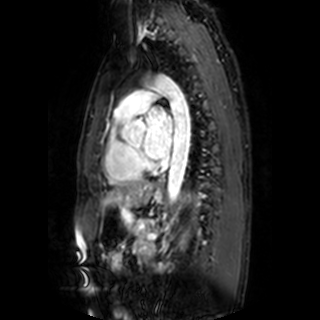

MR image; Heart
Segmented structures:
- left atrium: <bbox>142, 107, 173, 158</bbox>